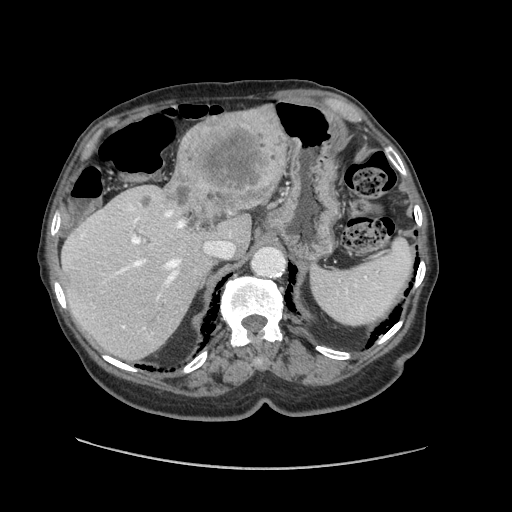
CT scan slice, Abdomen
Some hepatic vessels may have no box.
Hepatic vessel = 131,236,139,243; 135,260,143,264; 177,221,184,227; 204,241,234,257; 165,211,172,216; 165,259,180,284.
Liver tumor = 170,110,282,227.